Image size 512x512. Field of view 381 mm wide, 0.80 mm slice spacing. CT slice.
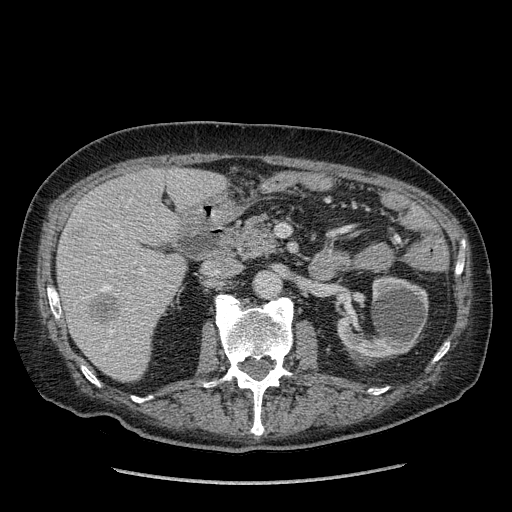 Kidney = x1=372, y1=277, x2=428, y2=312; x1=337, y1=307, x2=420, y2=357.
Liver = x1=57, y1=167, x2=227, y2=381.
Liver lesion = x1=90, y1=293, x2=120, y2=324.